FLAIR MR.
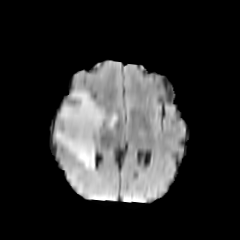
T1-weighted MR.
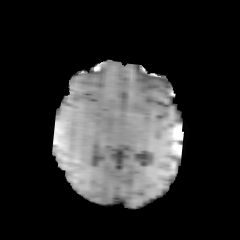
Post-contrast T1-weighted MRI.
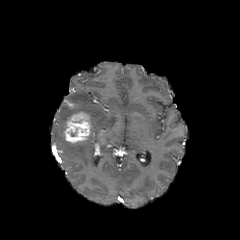
T2-weighted MR image.
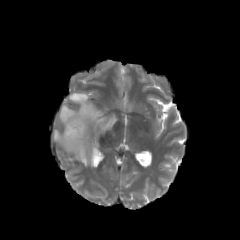
Brain
The edema lies within <box>53,92,118,168</box>. The enhancing tumor lies within <box>64,111,92,142</box>.